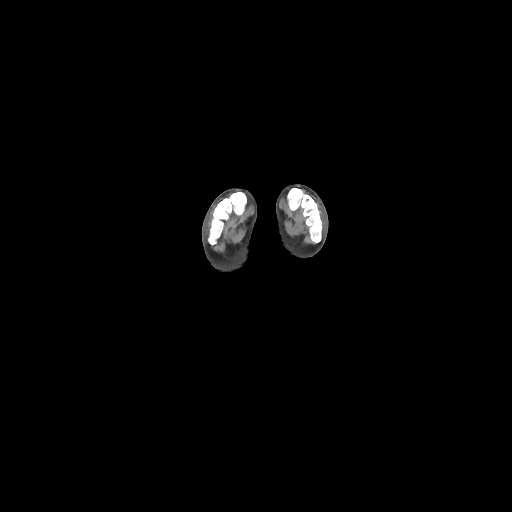 CT slice; 512x512

Bone — rect(287, 188, 321, 242); rect(208, 192, 246, 244).